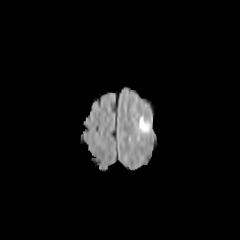
FLAIR MR.
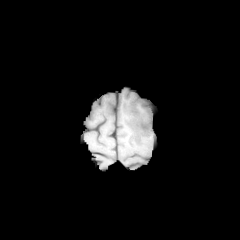
T1-weighted MR of the same slice.
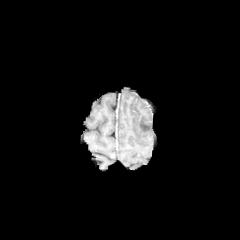
Post-contrast T1-weighted MR image.
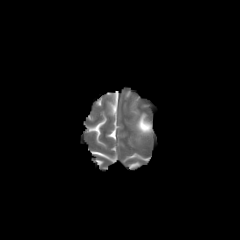
Same slice, T2-weighted MRI.
edema:
  - 138 114 154 132